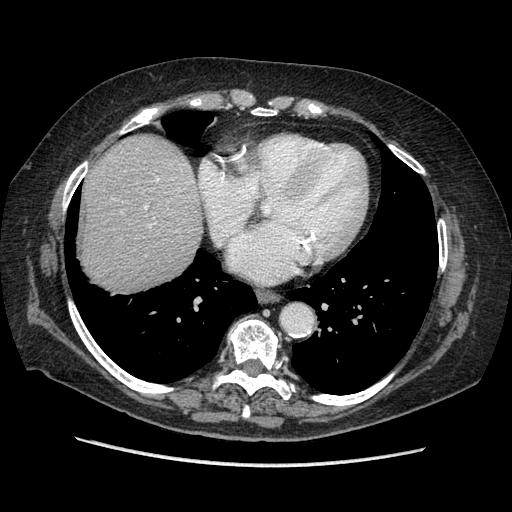 Abdomen | CT slice | 512x512

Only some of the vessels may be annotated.
Hepatic vessel at {"x1": 144, "y1": 205, "x2": 146, "y2": 207}.